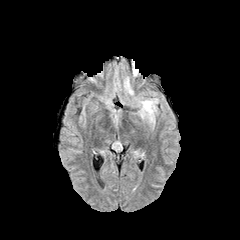
FLAIR MRI.
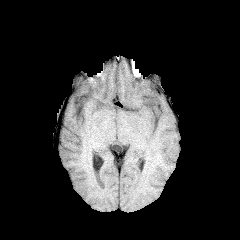
T1-weighted MR.
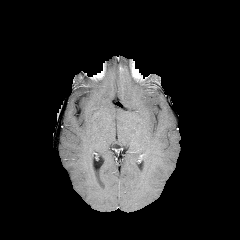
Same slice, post-contrast T1-weighted MR.
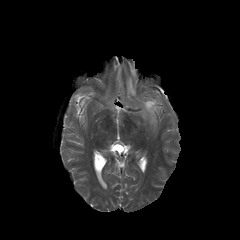
T2-weighted MR of the same slice.
* edema: bbox=[126, 83, 134, 96]; bbox=[136, 95, 157, 123]